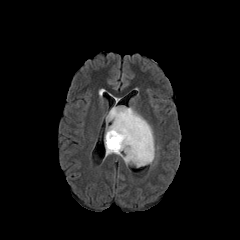
FLAIR magnetic resonance.
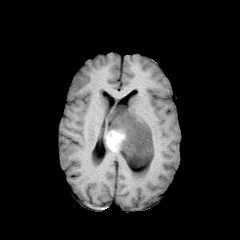
T1-weighted magnetic resonance of the same slice.
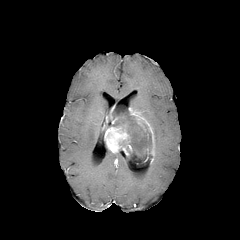
Post-contrast T1-weighted MR image.
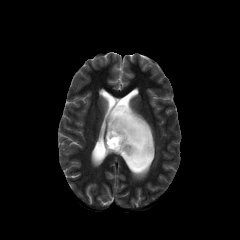
T2-weighted MRI of the same slice.
Image size 240x240.
• edema: [x1=103, y1=150, x2=139, y2=167]
• enhancing tumor: [x1=104, y1=123, x2=132, y2=155], [x1=129, y1=107, x2=154, y2=163], [x1=106, y1=106, x2=118, y2=123]
• non-enhancing tumor core: [x1=110, y1=106, x2=152, y2=166]